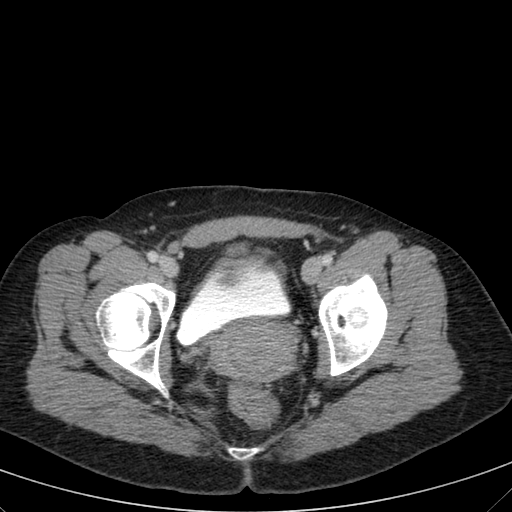
CT; Lower abdomen; Image size 512x512
Segmented structures:
• urinary bladder: l=178, t=267, r=289, b=344